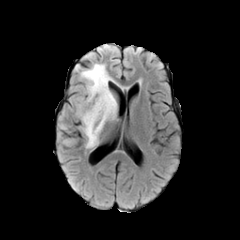
FLAIR MR.
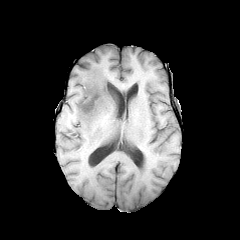
T1-weighted magnetic resonance.
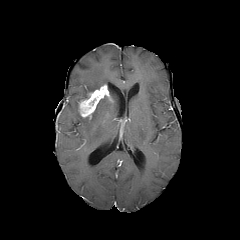
Post-contrast T1-weighted MR image.
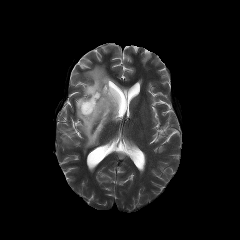
T2-weighted MR image.
Brain
2 edema regions are bounded by [x1=80, y1=98, x2=117, y2=148], [x1=80, y1=63, x2=124, y2=95]. The enhancing tumor lies within [x1=78, y1=84, x2=111, y2=119]. 3 non-enhancing tumor core regions are bounded by [x1=108, y1=88, x2=116, y2=104], [x1=92, y1=96, x2=107, y2=118], [x1=80, y1=85, x2=99, y2=99].